512x512, Liver, Computed tomography

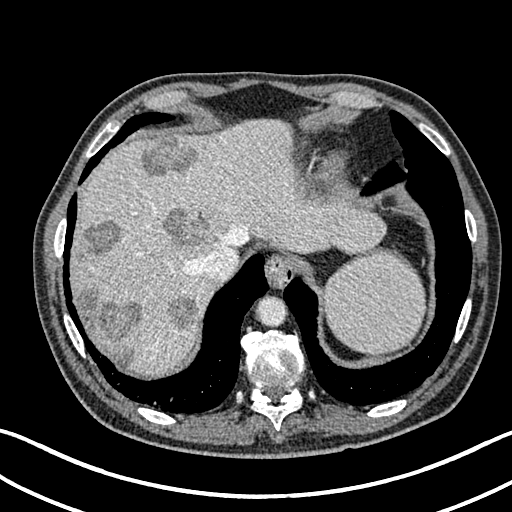
• liver: (72, 120, 385, 374)
• focal liver lesion: (84, 221, 119, 255), (168, 298, 196, 330), (78, 288, 142, 337), (76, 253, 85, 261), (162, 208, 210, 248), (116, 352, 129, 367), (142, 139, 196, 175)